240x240, Head, Slice 88 of 155
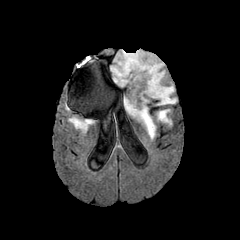
FLAIR MRI.
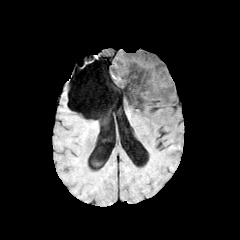
Same slice, T1-weighted magnetic resonance.
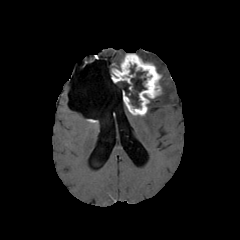
Post-contrast T1-weighted MR image.
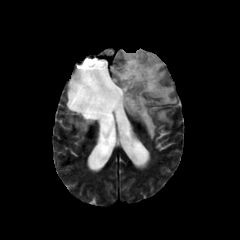
T2-weighted MR image of the same slice.
The enhancing tumor appears at x1=112, y1=54, x2=161, y2=115. 6 edema regions are bounded by x1=135, y1=50, x2=176, y2=105; x1=156, y1=109, x2=171, y2=124; x1=110, y1=51, x2=125, y2=71; x1=128, y1=109, x2=156, y2=138; x1=134, y1=84, x2=140, y2=99; x1=69, y1=119, x2=93, y2=131. The non-enhancing tumor core is bounded by x1=118, y1=64, x2=146, y2=107.